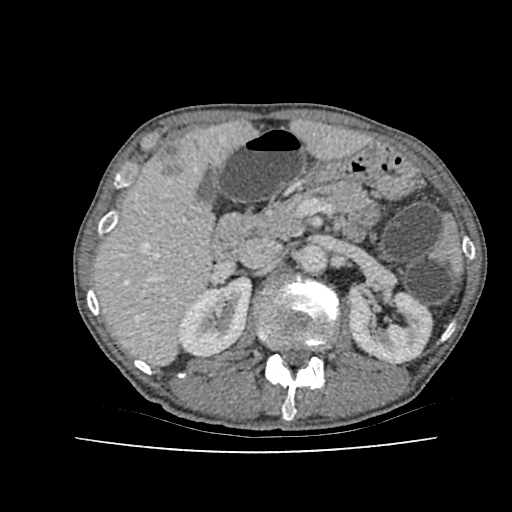
CT

Annotated regions:
• kidney: x1=350, y1=289, x2=431, y2=362; x1=179, y1=278, x2=250, y2=355
• liver: x1=295, y1=123, x2=367, y2=155; x1=96, y1=123, x2=254, y2=362
• liver lesion: x1=158, y1=143, x2=182, y2=178